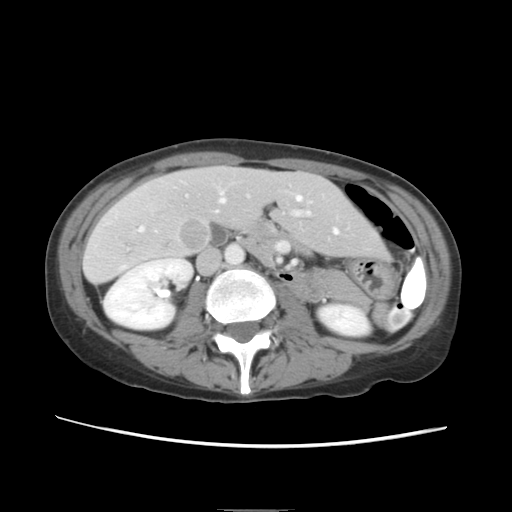
512x512 px | CT image | Liver
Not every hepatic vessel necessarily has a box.
{"liver_tumor": ["[x1=178, y1=219, x2=208, y2=250]"], "hepatic_vessel": ["[x1=139, y1=226, x2=143, y2=230]", "[x1=333, y1=228, x2=338, y2=233]", "[x1=219, y1=189, x2=225, y2=201]", "[x1=277, y1=242, x2=288, y2=250]", "[x1=216, y1=210, x2=217, y2=211]", "[x1=293, y1=211, x2=309, y2=214]", "[x1=120, y1=265, x2=125, y2=268]", "[x1=296, y1=195, x2=301, y2=200]"]}